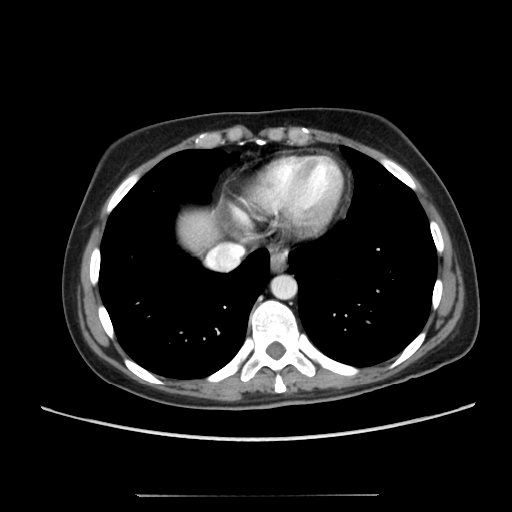 CT

Liver at box=[174, 207, 226, 255].